FLAIR magnetic resonance.
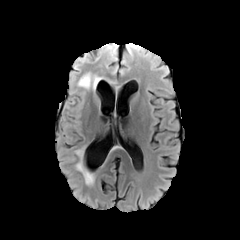
T1-weighted MR image.
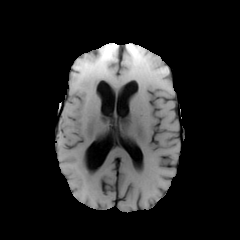
Post-contrast T1-weighted magnetic resonance.
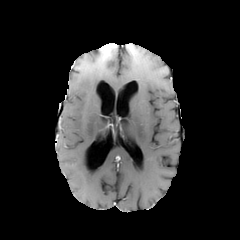
T2-weighted MRI.
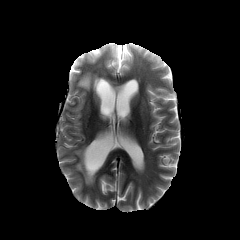
Edema — bbox=[75, 150, 95, 185]; bbox=[77, 73, 101, 90]; bbox=[86, 55, 99, 61]; bbox=[101, 52, 118, 73]; bbox=[122, 47, 133, 67].
Non-enhancing tumor core — bbox=[100, 45, 115, 60].